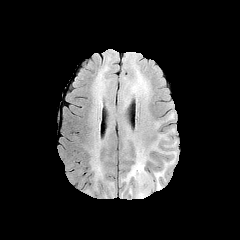
FLAIR magnetic resonance.
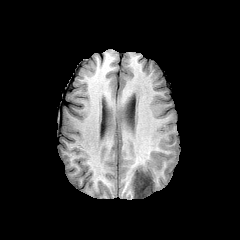
Same slice, T1-weighted MRI.
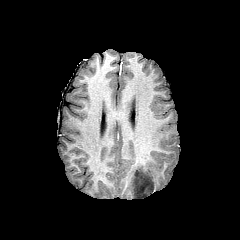
Post-contrast T1-weighted magnetic resonance of the same slice.
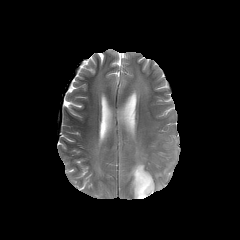
T2-weighted MR image of the same slice.
Brain.
Edema at 124,150,152,197; 92,150,101,175; 154,168,166,188.
Non-enhancing tumor core at 134,170,152,193.